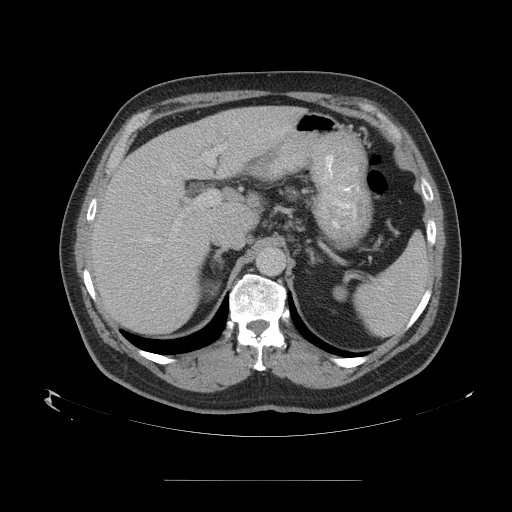
Computed tomography | Liver | Image size 512x512
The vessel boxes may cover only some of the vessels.
4 hepatic vessel regions appear at box=[172, 214, 184, 229]; box=[186, 207, 190, 210]; box=[171, 232, 176, 236]; box=[194, 190, 220, 207].